240x240 px; Brain
FLAIR magnetic resonance.
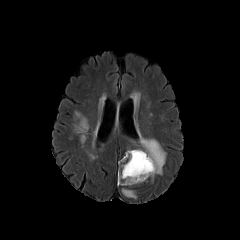
T1-weighted magnetic resonance.
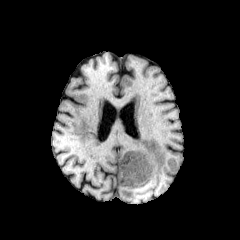
Post-contrast T1-weighted magnetic resonance.
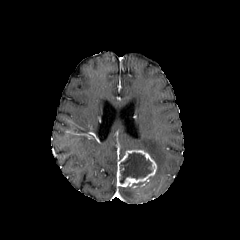
T2-weighted MR.
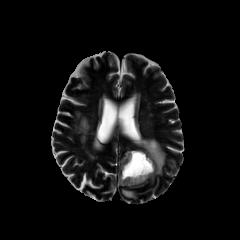
enhancing_tumor:
  - [117,149,157,186]
non-enhancing_tumor_core:
  - [120,152,152,183]
edema:
  - [122,188,136,199]
  - [140,138,165,174]